Abdomen. Slice 98 of 164. 512x512. Computed tomography.
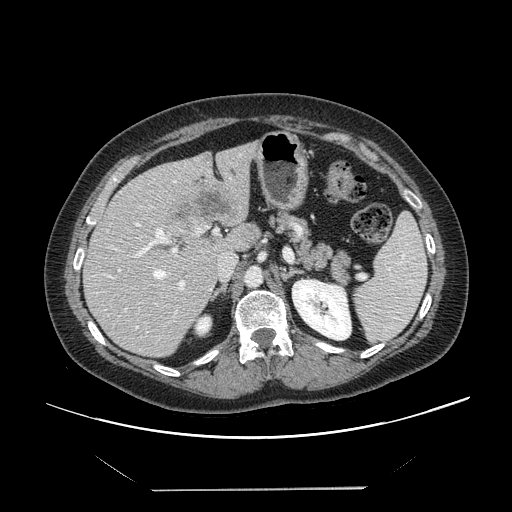 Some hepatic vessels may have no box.
hepatic vessel: left=176, top=279, right=185, bottom=291; left=104, top=274, right=110, bottom=276; left=172, top=311, right=176, bottom=318; left=214, top=228, right=218, bottom=234; left=171, top=247, right=177, bottom=256; left=119, top=268, right=120, bottom=271; left=109, top=245, right=118, bottom=249; left=160, top=291, right=163, bottom=294; left=218, top=253, right=235, bottom=279; left=134, top=227, right=169, bottom=256; left=124, top=309, right=126, bottom=310; left=152, top=268, right=169, bottom=280 | liver tumor: left=168, top=184, right=240, bottom=239